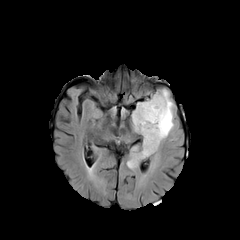
FLAIR MR image.
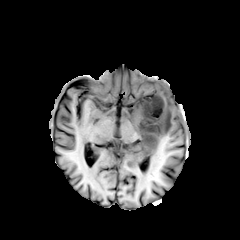
T1-weighted MR image.
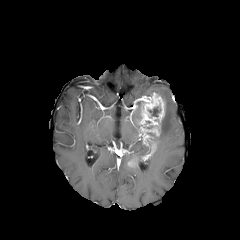
Same slice, post-contrast T1-weighted magnetic resonance.
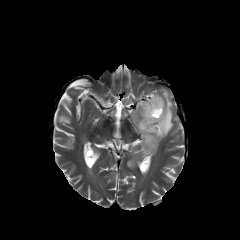
T2-weighted MRI.
Image size 240x240. Brain.
Enhancing tumor = 137 93 165 145.
Edema = 150 89 174 143, 132 110 139 131.
Non-enhancing tumor core = 149 107 160 117.